Image size 240x240; Field of view 240x240 mm
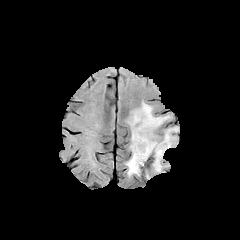
FLAIR magnetic resonance.
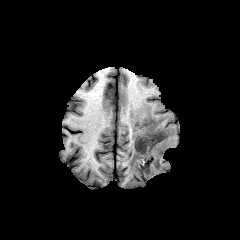
T1-weighted MR image of the same slice.
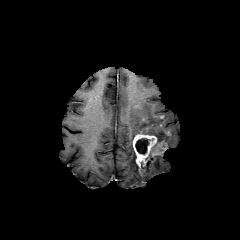
Post-contrast T1-weighted MR image.
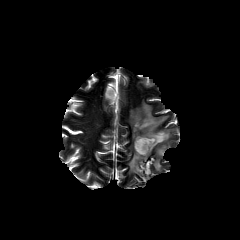
T2-weighted MR image of the same slice.
Enhancing tumor: [x1=132, y1=134, x2=156, y2=165].
Edema: [x1=126, y1=144, x2=140, y2=174], [x1=130, y1=103, x2=176, y2=171].
Non-enhancing tumor core: [x1=135, y1=138, x2=147, y2=154], [x1=145, y1=129, x2=159, y2=143].